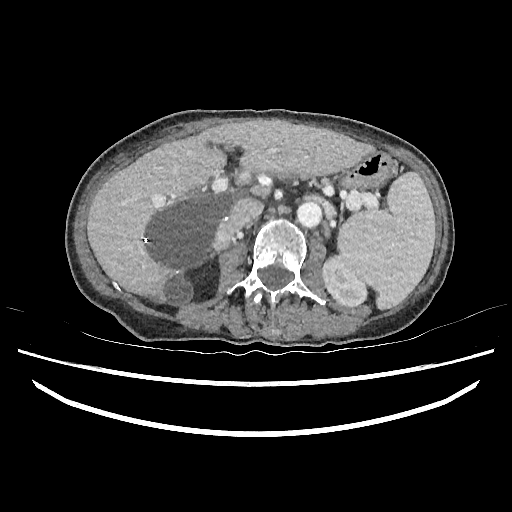 Abdomen. CT scan slice. 512x512 px. The liver appears at x1=88 y1=121 x2=374 y2=304. 2 focal liver lesion regions are located at x1=145 y1=194 x2=229 y2=270, x1=166 y1=274 x2=192 y2=304. The kidney lies within x1=323 y1=259 x2=366 y2=306.